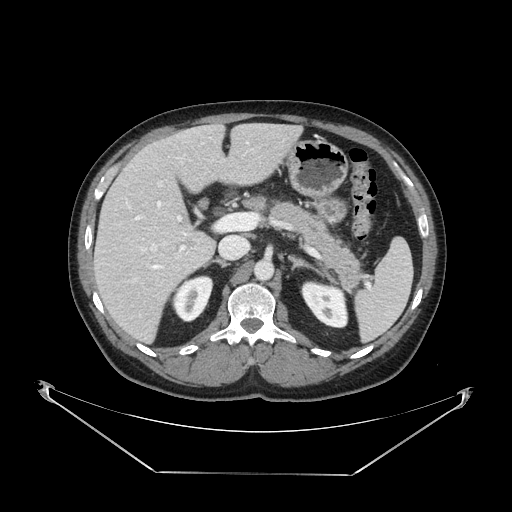

Computed tomography

{"pancreas": ["(left=270, top=199, right=364, bottom=291)"]}